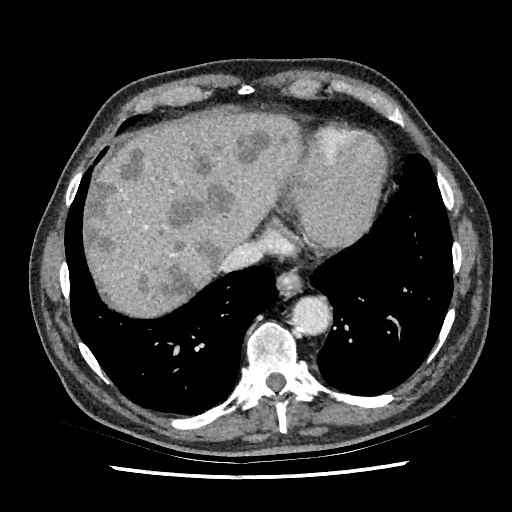
Abdomen; CT

Liver at (left=88, top=113, right=299, bottom=315).
Focal liver lesion at (left=189, top=142, right=211, bottom=176), (left=173, top=241, right=184, bottom=251), (left=136, top=272, right=148, bottom=292), (left=85, top=181, right=117, bottom=252), (left=120, top=149, right=145, bottom=181), (left=161, top=264, right=193, bottom=296), (left=236, top=132, right=271, bottom=167), (left=167, top=184, right=236, bottom=228), (left=197, top=240, right=221, bottom=271).